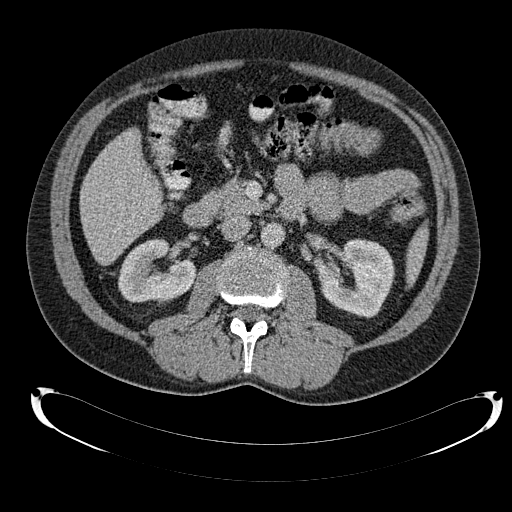 Image size 512x512; Computed tomography
Kidney: region(316, 240, 393, 316); region(118, 239, 195, 301).
Liver: region(79, 130, 160, 264).